512x512 px | CT slice

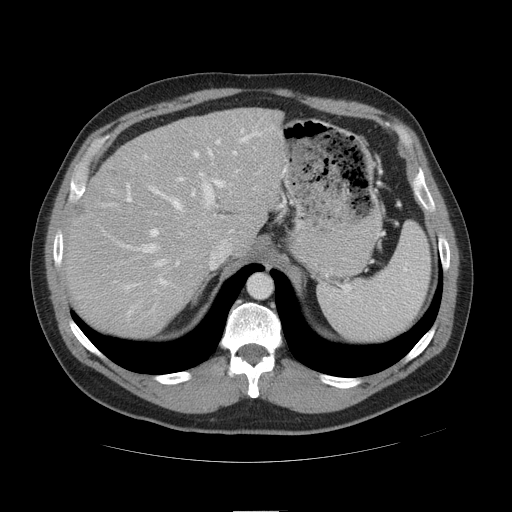
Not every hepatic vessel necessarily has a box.
The top 15 hepatic vessel regions (of 21) are bounded by box(143, 244, 156, 252); box(159, 278, 167, 284); box(127, 183, 131, 201); box(208, 150, 211, 155); box(214, 180, 224, 187); box(240, 132, 259, 141); box(216, 139, 219, 144); box(155, 259, 165, 265); box(120, 244, 135, 249); box(194, 151, 198, 156); box(173, 199, 182, 209); box(150, 229, 157, 235); box(126, 285, 134, 288); box(203, 184, 212, 203); box(150, 187, 160, 193). The liver tumor appears at box(79, 206, 85, 215).